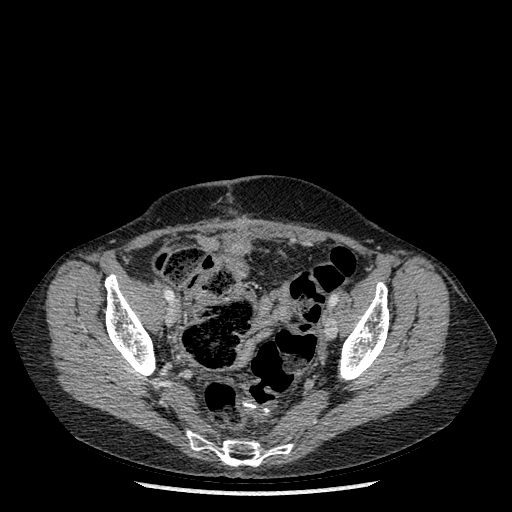 CT slice
bone:
  - left=340, top=282, right=389, bottom=379
  - left=186, top=430, right=293, bottom=466
  - left=105, top=274, right=155, bottom=379